Field of view 345x345 mm, Slice index 12, Computed tomography 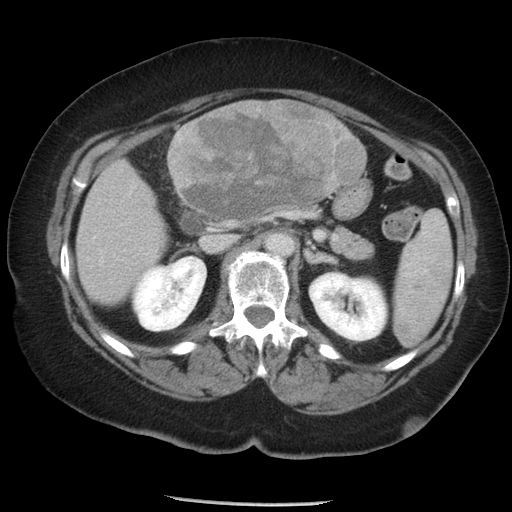

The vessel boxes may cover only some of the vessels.
{
  "hepatic_vessel": [
    "<box>127,182,134,195</box>",
    "<box>99,259,103,263</box>",
    "<box>152,249,155,250</box>"
  ],
  "liver_tumor": [
    "<box>179,102,365,218</box>"
  ]
}